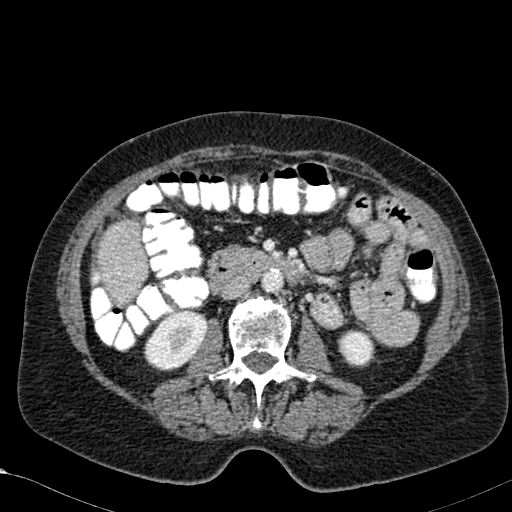 CT slice. {"kidney": [{"x1": 339, "y1": 331, "x2": 373, "y2": 365}, {"x1": 145, "y1": 304, "x2": 207, "y2": 369}], "liver": [{"x1": 99, "y1": 220, "x2": 147, "y2": 305}]}